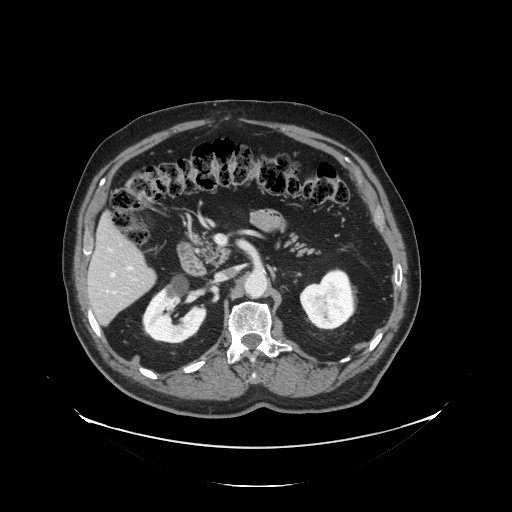 CT slice

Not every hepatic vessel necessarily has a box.
{
  "hepatic_vessel": [
    "x1=111 y1=273 x2=115 y2=277",
    "x1=113 y1=292 x2=115 y2=293",
    "x1=126 y1=267 x2=132 y2=270",
    "x1=106 y1=290 x2=108 y2=292"
  ]
}